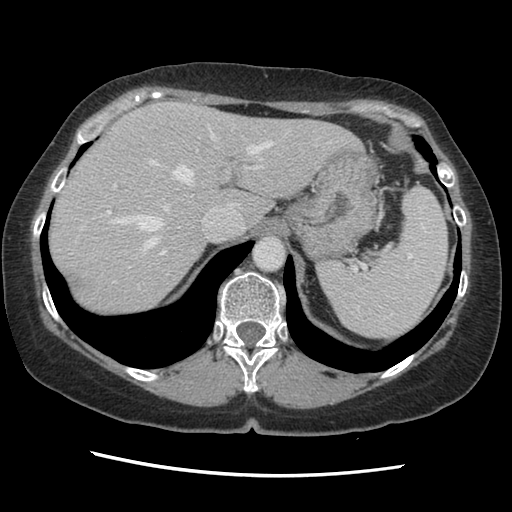 CT; Abdomen
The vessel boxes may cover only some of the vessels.
Hepatic vessel at x1=149 y1=160 x2=157 y2=164, x1=109 y1=216 x2=162 y2=230, x1=107 y1=210 x2=110 y2=213, x1=144 y1=238 x2=156 y2=249, x1=255 y1=165 x2=262 y2=167, x1=174 y1=165 x2=192 y2=182, x1=247 y1=140 x2=272 y2=153, x1=81 y1=227 x2=82 y2=230, x1=113 y1=184 x2=116 y2=187, x1=209 y1=127 x2=215 y2=139, x1=161 y1=250 x2=165 y2=253, x1=164 y1=205 x2=169 y2=210.